CT 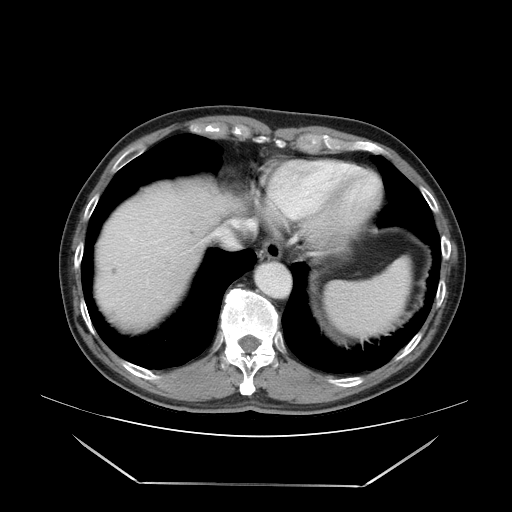

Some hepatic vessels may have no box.
Segmented structures:
• hepatic vessel: rect(245, 220, 255, 229)